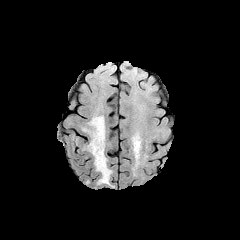
FLAIR MR.
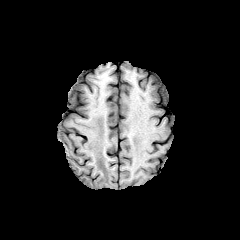
T1-weighted MR of the same slice.
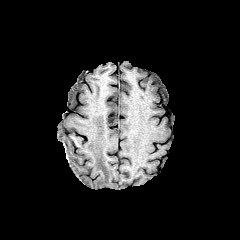
Post-contrast T1-weighted MR of the same slice.
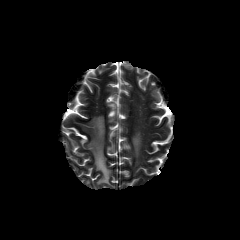
Same slice, T2-weighted magnetic resonance.
240x240 px
The edema is bounded by left=83, top=115, right=111, bottom=185.